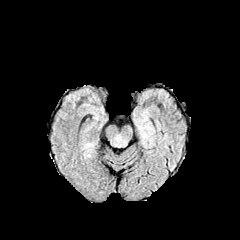
FLAIR MR.
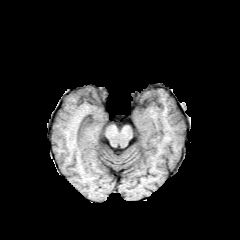
T1-weighted MR image.
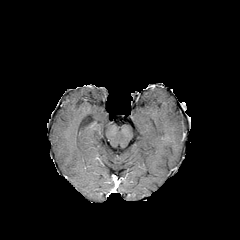
Post-contrast T1-weighted magnetic resonance.
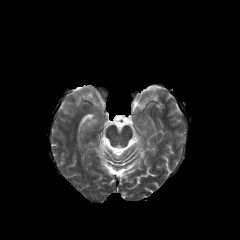
T2-weighted magnetic resonance of the same slice.
{
  "edema": [
    "(x1=84, y1=144, x2=94, y2=157)"
  ]
}